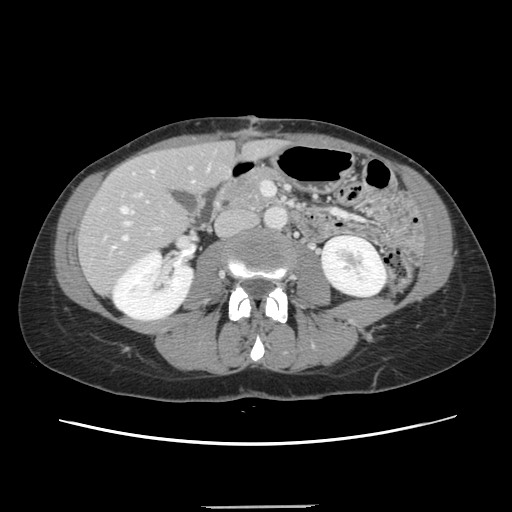

Abdomen. Image size 512x512. Computed tomography. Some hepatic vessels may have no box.
Annotated regions:
* hepatic vessel: box(124, 221, 129, 224); box(122, 236, 126, 239); box(134, 193, 141, 195); box(145, 201, 147, 202); box(192, 180, 193, 182); box(111, 246, 115, 248); box(189, 167, 191, 168); box(151, 170, 153, 172); box(207, 167, 208, 170); box(154, 228, 157, 228); box(121, 207, 132, 213)